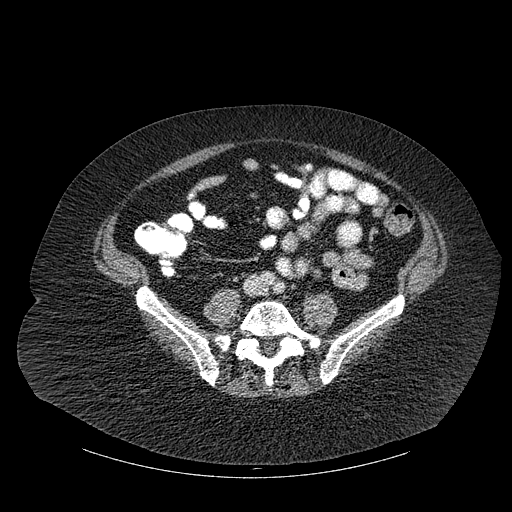
Computed tomography, 512x512
Annotated regions:
- bone: rect(136, 286, 218, 385); rect(236, 301, 319, 385); rect(215, 335, 230, 350); rect(320, 295, 404, 383)